CT slice 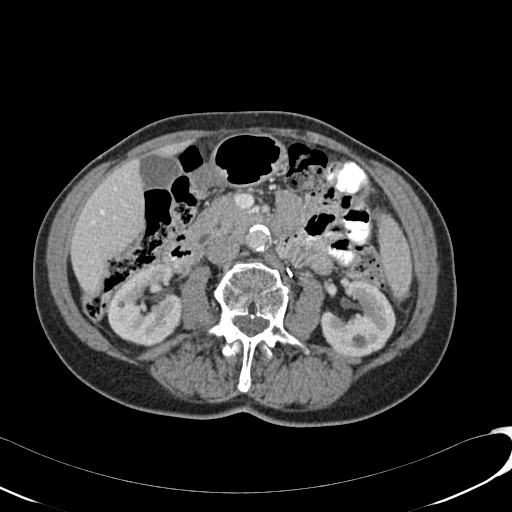 {"liver": ["region(72, 159, 143, 291)", "region(157, 139, 194, 155)"], "kidney": ["region(107, 264, 181, 345)", "region(321, 279, 394, 356)"]}